FLAIR MR image.
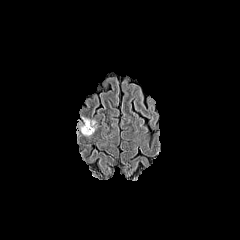
T1-weighted MR image.
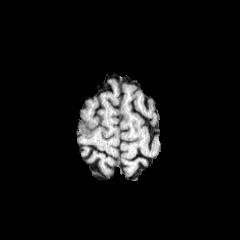
Post-contrast T1-weighted magnetic resonance.
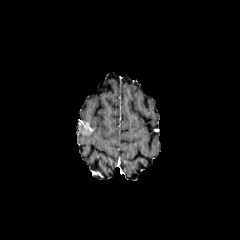
T2-weighted magnetic resonance.
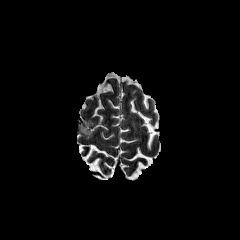
Brain
- edema: (80,114,98,130), (76,119,84,132)
- non-enhancing tumor core: (82,124,94,135)